FLAIR MRI.
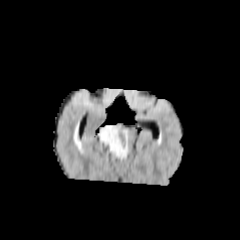
T1-weighted MRI.
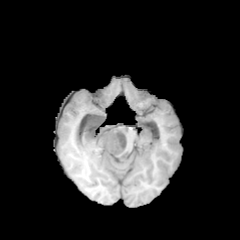
Post-contrast T1-weighted MR image.
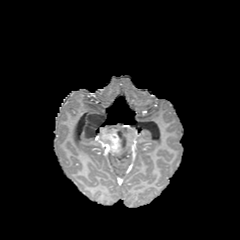
T2-weighted MR image.
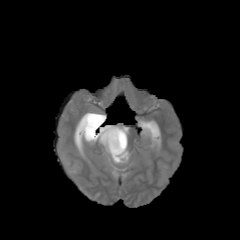
3 edema regions appear at 78:117:84:139, 99:141:129:160, 111:123:129:135. The enhancing tumor is at 97:127:122:154. 2 non-enhancing tumor core regions appear at 83:111:106:140, 118:130:130:152.